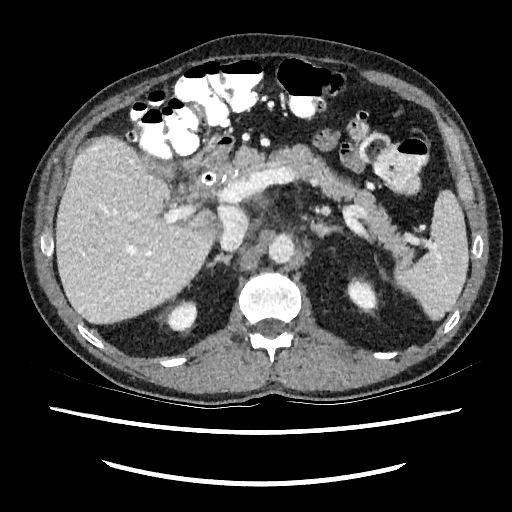 CT slice

Liver — x1=56 y1=137 x2=216 y2=323.
Kidney — x1=169 y1=305 x2=195 y2=329, x1=349 y1=282 x2=374 y2=307.
Focal liver lesion — x1=200 y1=217 x2=219 y2=236.